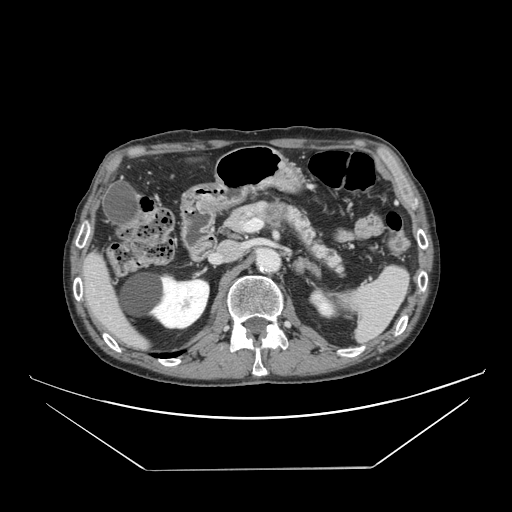

Computed tomography. {"pancreas": ["<box>223,199,349,278</box>"], "pancreatic_tumor": ["<box>264,204,288,219</box>"]}